Computed tomography. Slice 501/683.

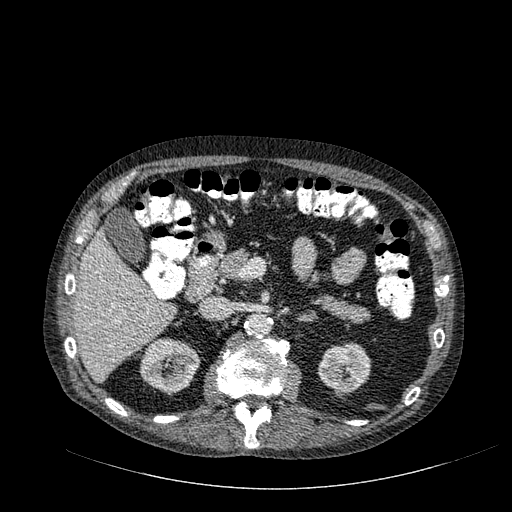
* liver: left=74, top=228, right=174, bottom=381
* kidney: left=139, top=337, right=200, bottom=394; left=317, top=342, right=370, bottom=394